CT, Abdomen 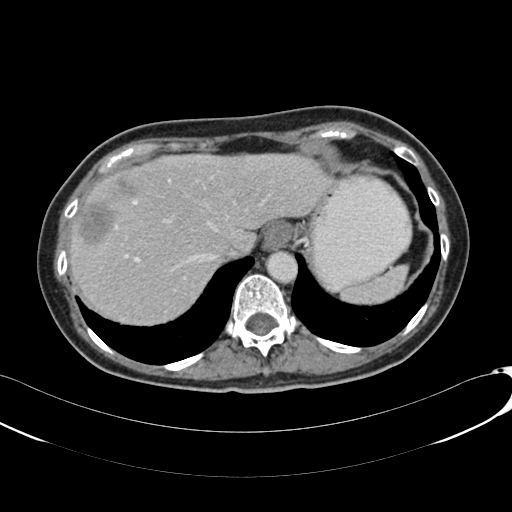
Annotated regions:
- liver: bbox(70, 154, 329, 322)
- focal liver lesion: bbox(110, 177, 134, 200); bbox(77, 200, 121, 245)